Slice index 41 | CT image

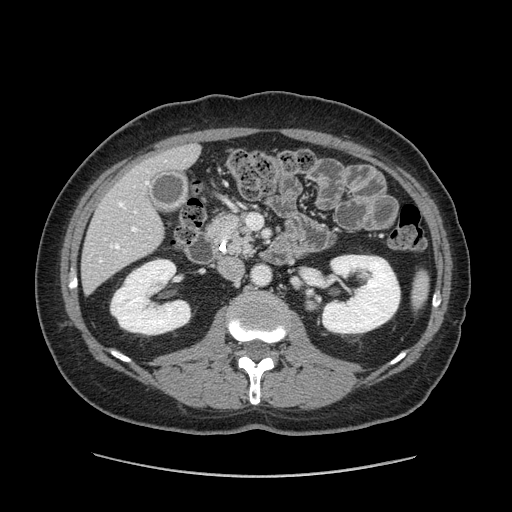

{
  "pancreas": [
    "region(207, 215, 252, 256)"
  ]
}